Liver | Computed tomography
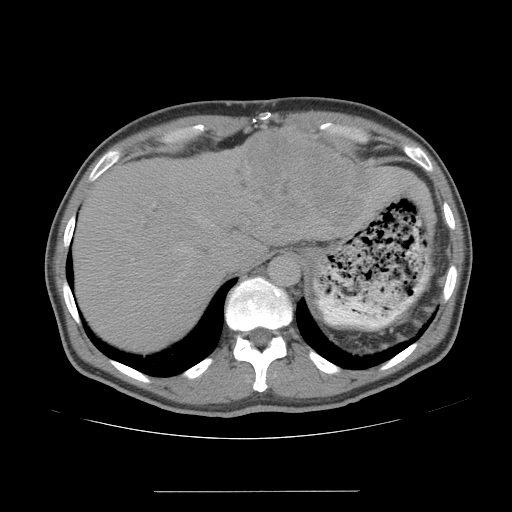
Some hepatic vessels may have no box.
liver tumor: rect(237, 132, 368, 232) | [15/17] hepatic vessel: rect(181, 247, 196, 254); rect(369, 200, 369, 204); rect(174, 279, 179, 280); rect(197, 216, 200, 222); rect(165, 250, 167, 252); rect(187, 263, 189, 265); rect(186, 207, 187, 209); rect(174, 248, 176, 251); rect(198, 255, 199, 257); rect(245, 219, 248, 223); rect(151, 203, 156, 207); rect(149, 209, 151, 213); rect(202, 226, 204, 227); rect(206, 220, 209, 222); rect(234, 246, 237, 249)